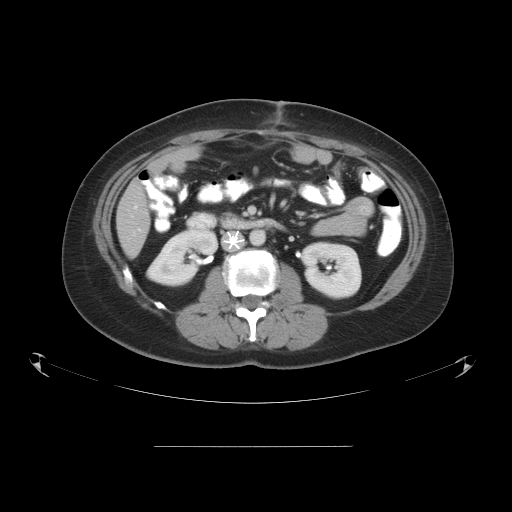 512x512. CT scan slice.
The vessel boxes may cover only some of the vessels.
3 hepatic vessel regions are located at bbox=[138, 228, 140, 230]; bbox=[134, 203, 137, 208]; bbox=[133, 232, 136, 235].